FLAIR MRI.
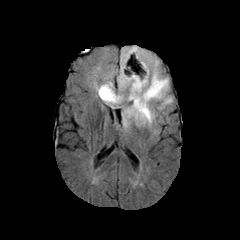
T1-weighted magnetic resonance.
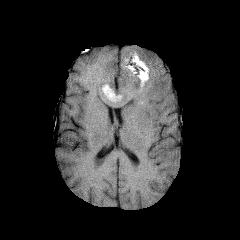
Post-contrast T1-weighted MRI.
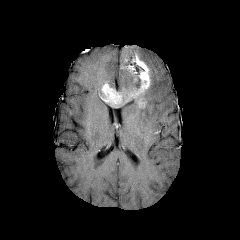
T2-weighted MRI.
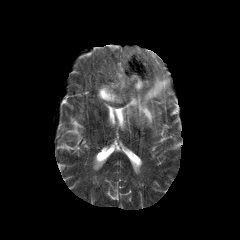
240x240.
• enhancing tumor: box(100, 84, 122, 106); box(127, 62, 149, 99)
• edema: box(106, 49, 141, 89); box(123, 54, 173, 127)
• non-enhancing tumor core: box(132, 89, 147, 108); box(114, 58, 144, 106)